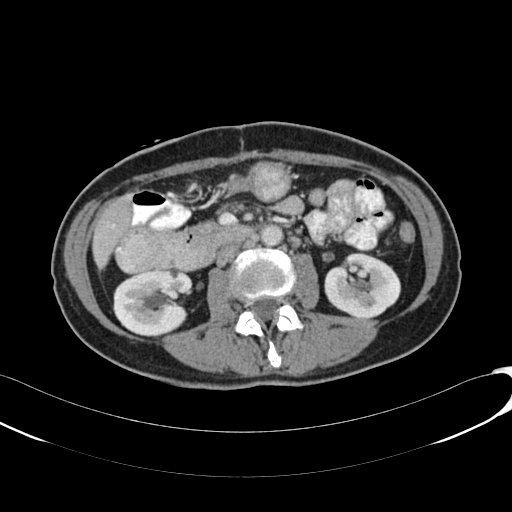
CT slice

Annotated regions:
- liver: <bbox>93, 194, 132, 267</bbox>
- kidney: <bbox>115, 270, 185, 334</bbox>, <bbox>325, 254, 399, 317</bbox>